Slice index 15 | Field of view 200x200 mm
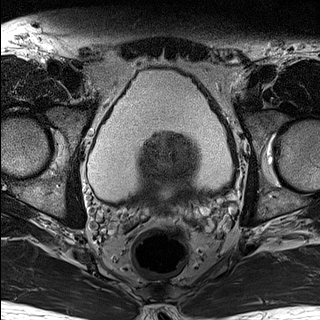
T2-weighted MR.
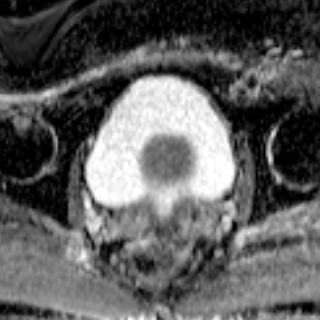
ADC MR image.
The prostate transition zone is bounded by left=143, top=135, right=202, bottom=180.